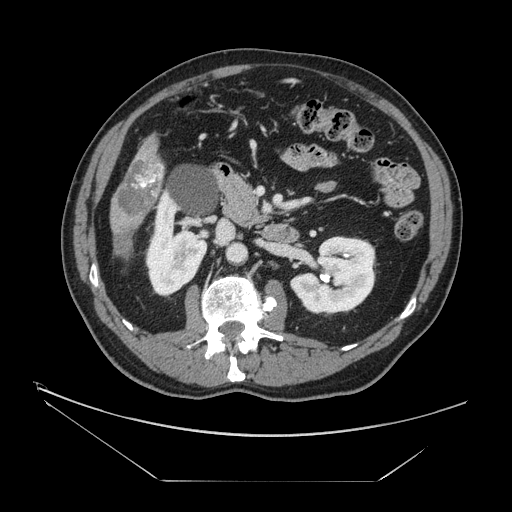 CT. 512x512 px. Liver.

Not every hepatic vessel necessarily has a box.
liver tumor: [117, 160, 164, 216], [114, 231, 130, 254]